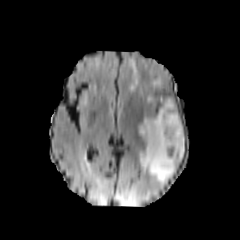
FLAIR MRI.
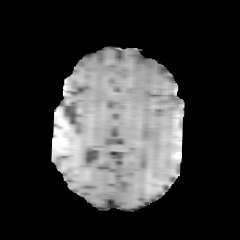
T1-weighted MRI.
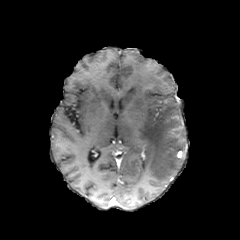
Post-contrast T1-weighted MR.
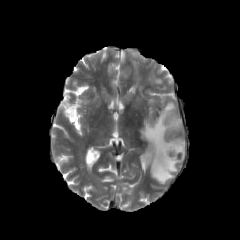
T2-weighted MR.
Brain
3 edema regions are located at l=150, t=78, r=161, b=87; l=138, t=99, r=185, b=183; l=129, t=59, r=141, b=92.